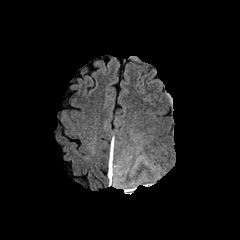
FLAIR magnetic resonance.
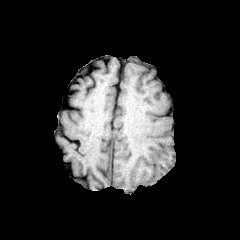
T1-weighted MR.
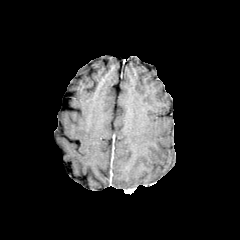
Post-contrast T1-weighted MRI.
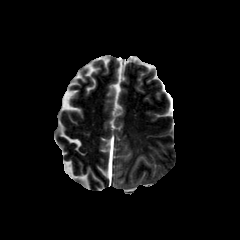
Same slice, T2-weighted MR.
Image size 240x240
<segmentation>
  <edema>x1=125, y1=179, x2=144, y2=189; x1=108, y1=140, x2=125, y2=189</edema>
</segmentation>